FLAIR MR.
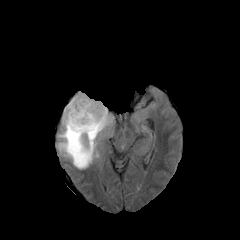
T1-weighted magnetic resonance.
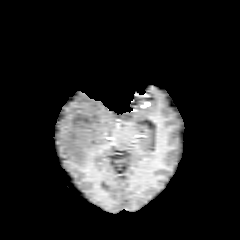
Post-contrast T1-weighted MR.
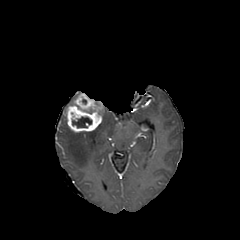
T2-weighted MRI.
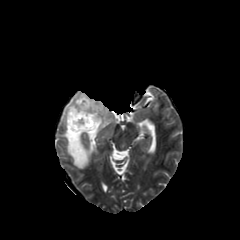
240x240 px. Head.
{"non-enhancing_tumor_core": ["72,116,92,128"], "edema": ["57,107,114,168"], "enhancing_tumor": ["63,92,105,132"]}